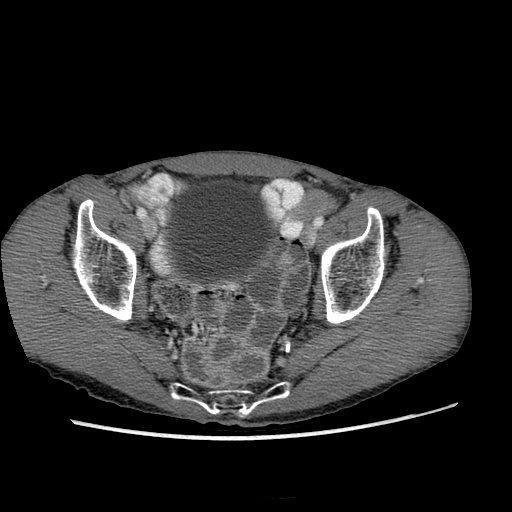

CT slice

urinary_bladder:
  - <bbox>170, 179, 273, 279</bbox>